512x512, Abdomen, CT
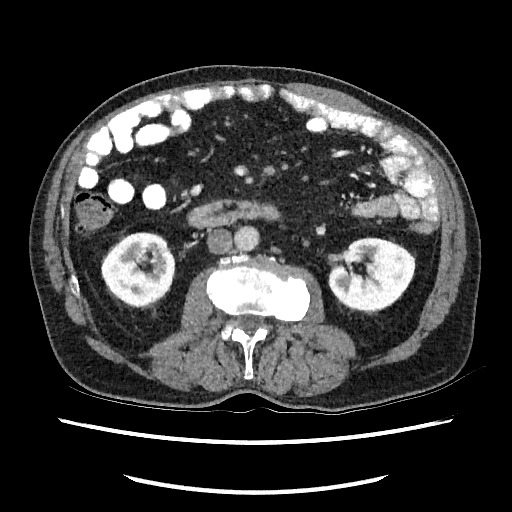
{"kidney": ["[x1=101, y1=233, x2=174, y2=307]", "[x1=329, y1=238, x2=414, y2=313]"]}